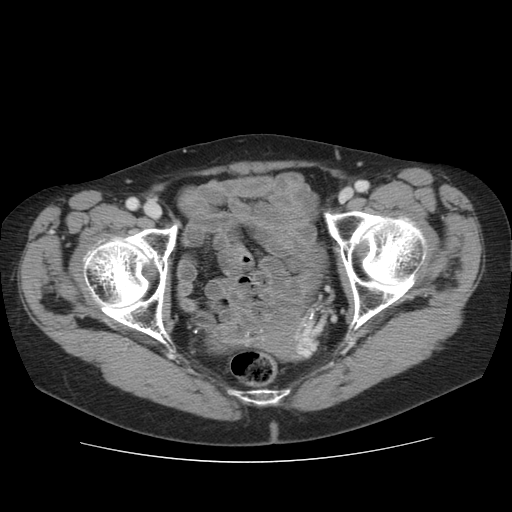 512x512; CT scan slice
- bone: bbox=[76, 223, 180, 346]; bbox=[324, 210, 433, 329]; bbox=[231, 390, 281, 405]